Head | Field of view 240 mm wide, 1.00 mm slice spacing
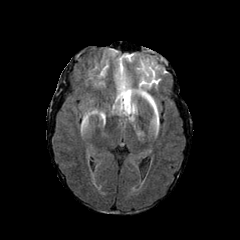
FLAIR magnetic resonance.
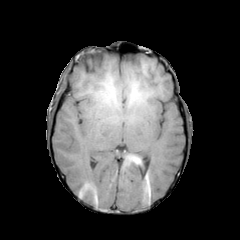
T1-weighted MR image.
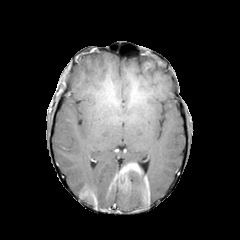
Same slice, post-contrast T1-weighted MRI.
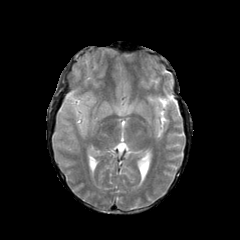
T2-weighted MR image of the same slice.
4 edema regions are located at 121,88,131,111; 147,96,157,114; 144,78,157,85; 81,112,89,129.